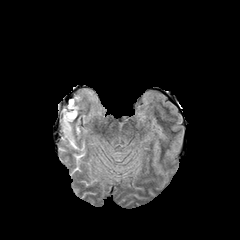
FLAIR MRI.
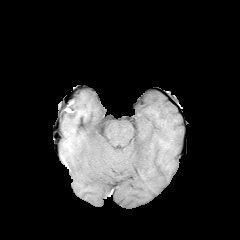
T1-weighted magnetic resonance.
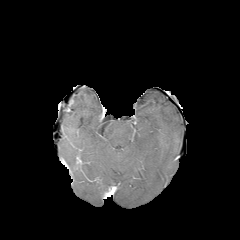
Post-contrast T1-weighted MRI.
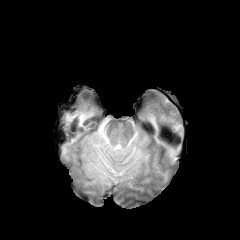
Same slice, T2-weighted MR.
Head.
edema:
  - bbox(91, 139, 112, 171)
  - bbox(68, 137, 78, 148)
  - bbox(62, 100, 87, 135)
  - bbox(128, 145, 141, 164)